Head.
FLAIR MRI.
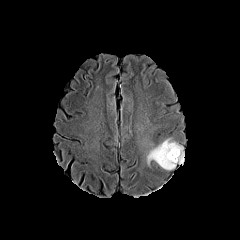
T1-weighted MR image.
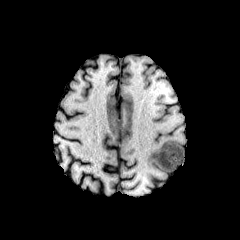
Post-contrast T1-weighted MR image.
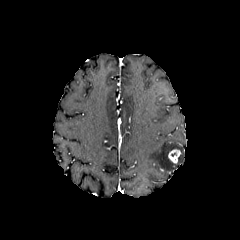
T2-weighted MR.
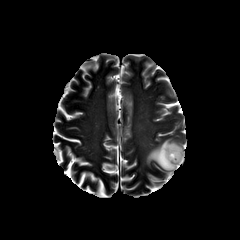
edema: 147,140,184,169 | non-enhancing tumor core: 170,149,180,158